CT, 512x512, Slice 202 of 565, Abdomen
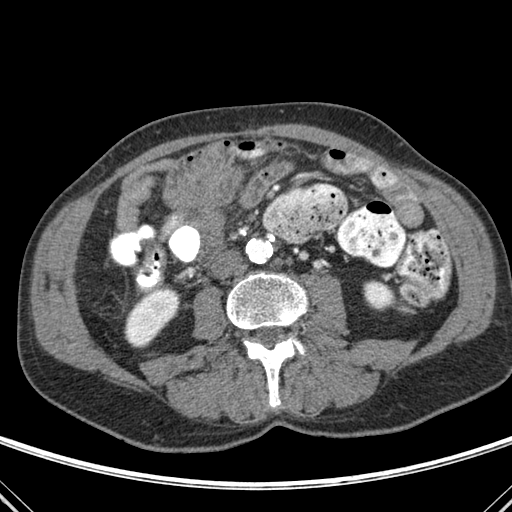
{"kidney": ["box(365, 283, 389, 307)", "box(126, 290, 178, 345)"], "bone": ["box(227, 272, 307, 329)", "box(243, 335, 304, 407)"]}